Image size 240x240
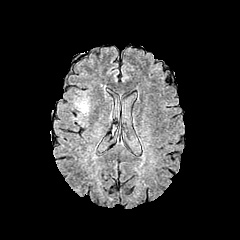
FLAIR MR image.
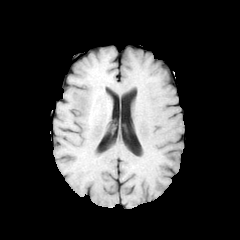
T1-weighted MR.
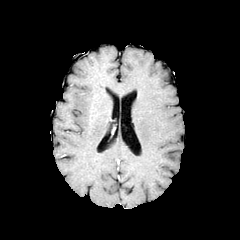
Post-contrast T1-weighted MR image.
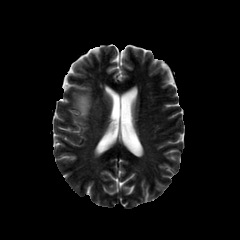
T2-weighted MR image.
Findings:
- edema: {"x1": 76, "y1": 97, "x2": 88, "y2": 112}